Head
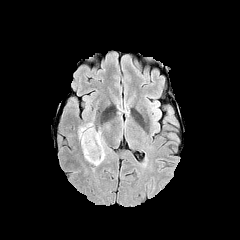
FLAIR magnetic resonance.
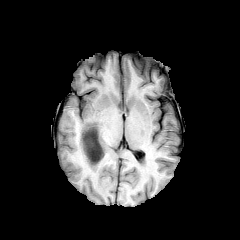
T1-weighted MRI.
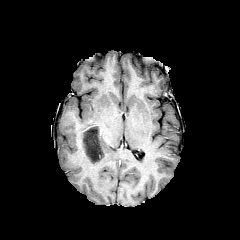
Same slice, post-contrast T1-weighted MR.
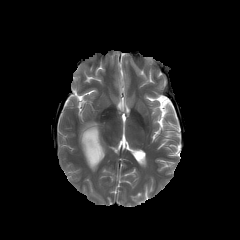
T2-weighted MR.
Edema: bounding box <box>78,121,107,170</box>, <box>152,104,159,113</box>.
Non-enhancing tumor core: bounding box <box>83,127,101,161</box>.